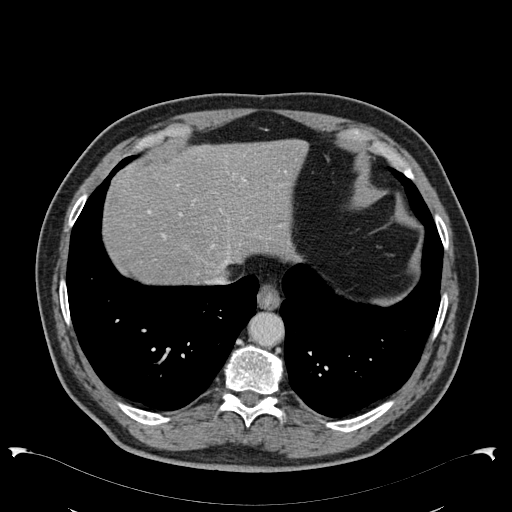 Abdomen. CT scan slice. Segmented structures:
• liver: <bbox>104, 140, 308, 283</bbox>